Image size 36x52, MR image

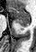 The posterior hippocampus is bounded by (19,24,25,29). The anterior hippocampus is bounded by (8,7,29,23).